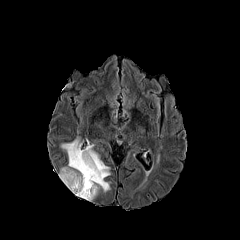
FLAIR MRI.
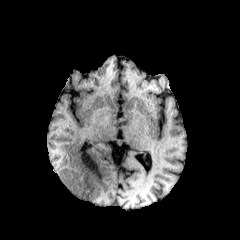
T1-weighted MR image of the same slice.
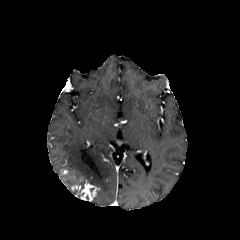
Same slice, post-contrast T1-weighted magnetic resonance.
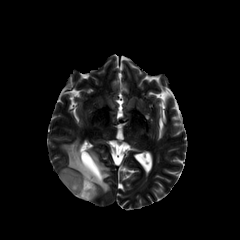
T2-weighted MR image of the same slice.
Head; Image size 240x240
The enhancing tumor is located at {"x1": 71, "y1": 176, "x2": 99, "y2": 200}. The edema is bounded by {"x1": 59, "y1": 138, "x2": 110, "y2": 192}.